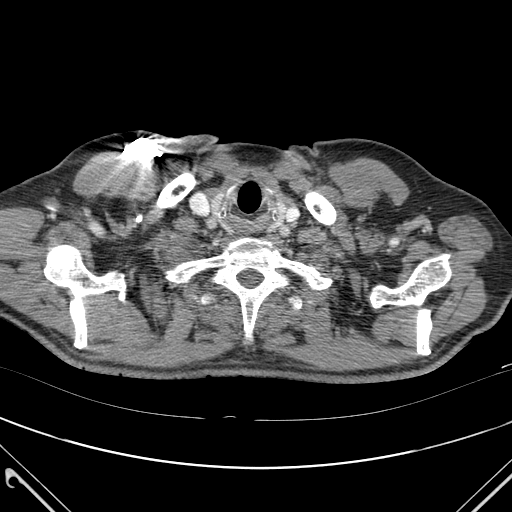 CT image

7 bone regions are bounded by 44:245:125:348, 417:309:431:354, 157:173:195:208, 370:254:451:307, 305:192:335:224, 294:300:301:308, 166:238:331:337.